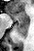

Magnetic resonance

Posterior hippocampus = x1=15, y1=21, x2=28, y2=36.
Anterior hippocampus = x1=7, y1=8, x2=27, y2=21.